Brain, Slice index 57, Image width 240 mm
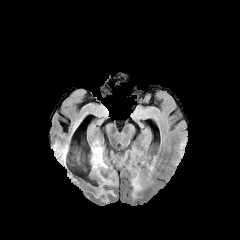
FLAIR magnetic resonance.
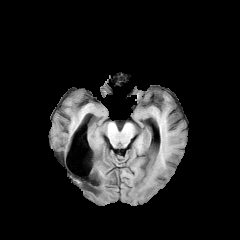
T1-weighted MR image of the same slice.
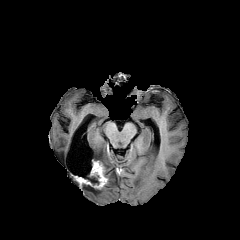
Same slice, post-contrast T1-weighted MRI.
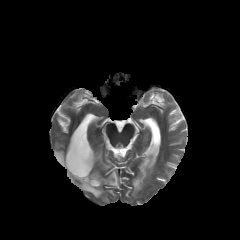
T2-weighted MRI of the same slice.
Enhancing tumor = 91, 161, 106, 187.
Edema = 86, 184, 114, 195; 91, 139, 118, 185; 54, 141, 68, 161.
Non-enhancing tumor core = 88, 172, 100, 188.